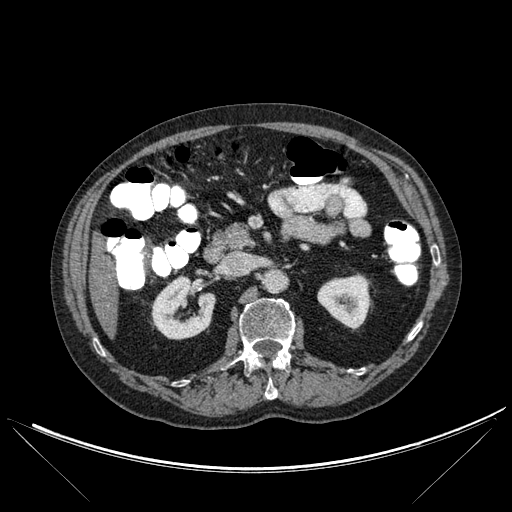

Liver; CT; Image size 512x512
Kidney — (152, 276, 214, 338), (318, 275, 369, 328).
Bone — (408, 322, 421, 340), (236, 298, 294, 369), (265, 379, 277, 398), (434, 253, 439, 264), (349, 368, 364, 374).
Liver — (89, 231, 118, 338).